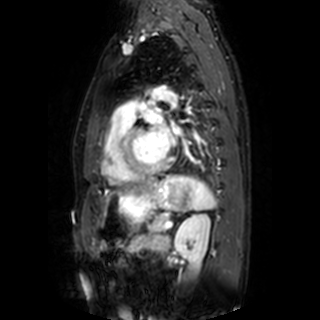

MR
Left atrium at 144, 109, 170, 157; 172, 125, 183, 135.